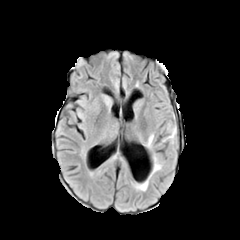
FLAIR MR image.
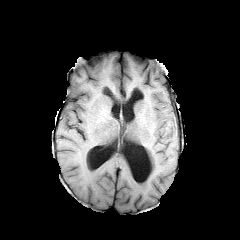
T1-weighted magnetic resonance.
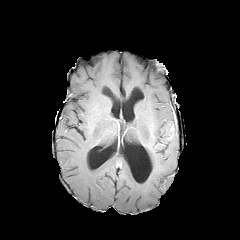
Same slice, post-contrast T1-weighted MR image.
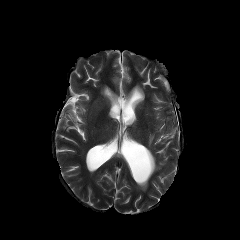
T2-weighted MRI.
{
  "edema": [
    "region(135, 153, 163, 191)",
    "region(147, 134, 153, 148)",
    "region(162, 123, 176, 143)"
  ]
}